CT slice; Slice 38 of 134; Abdomen 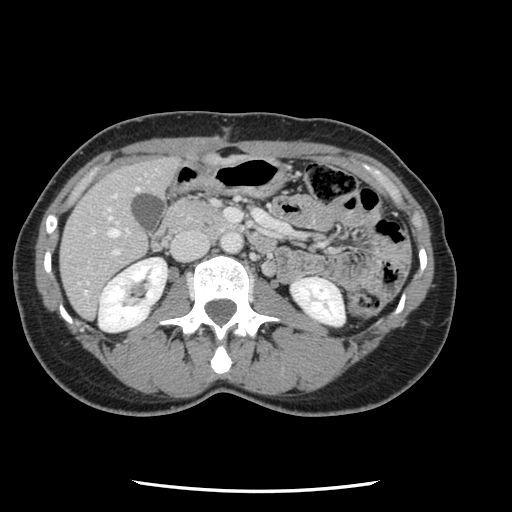 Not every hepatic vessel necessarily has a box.
Hepatic vessel: bbox(108, 208, 109, 211); bbox(113, 250, 117, 253); bbox(136, 188, 138, 189); bbox(108, 228, 117, 236); bbox(109, 216, 110, 218).